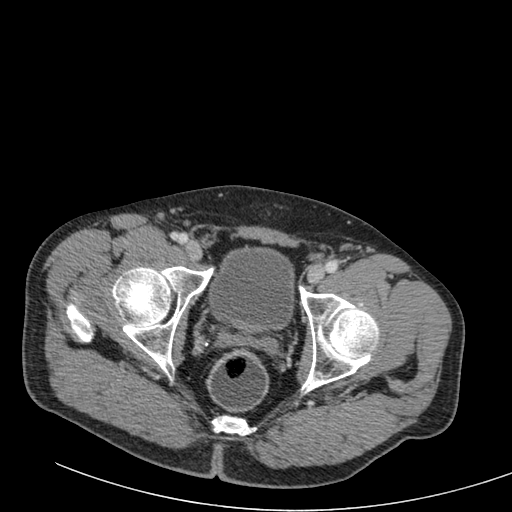 512x512 px | Computed tomography | Pelvis

The urinary bladder is at <box>208,246,293,335</box>.